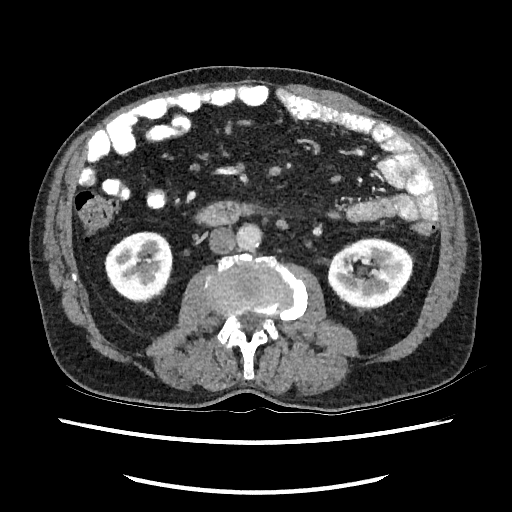 Image size 512x512, CT slice

Segmented structures:
* kidney: left=328, top=238, right=412, bottom=308; left=105, top=232, right=172, bottom=301